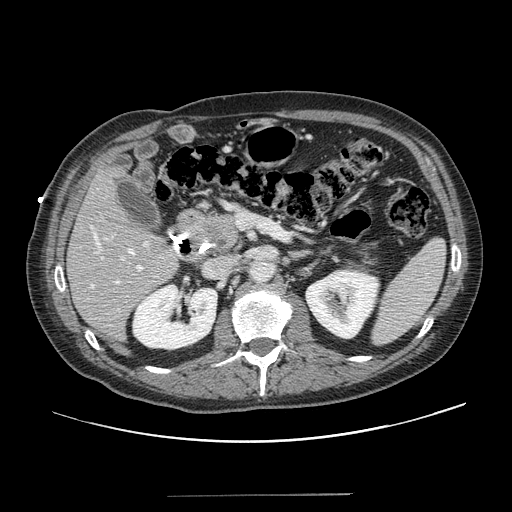

Image size 512x512; CT scan slice
{
  "pancreas": [
    "345 239 384 272",
    "185 211 241 255"
  ],
  "pancreatic_tumor": [
    "204 217 229 238"
  ]
}